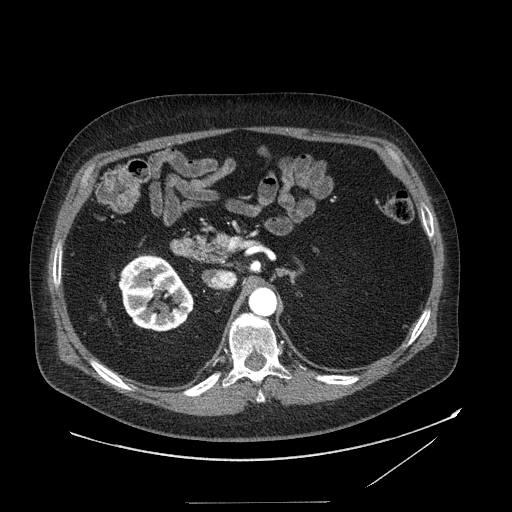
CT image

The pancreas is at (191,234,229,264).